512x512; Liver; Slice 64 of 105; Computed tomography
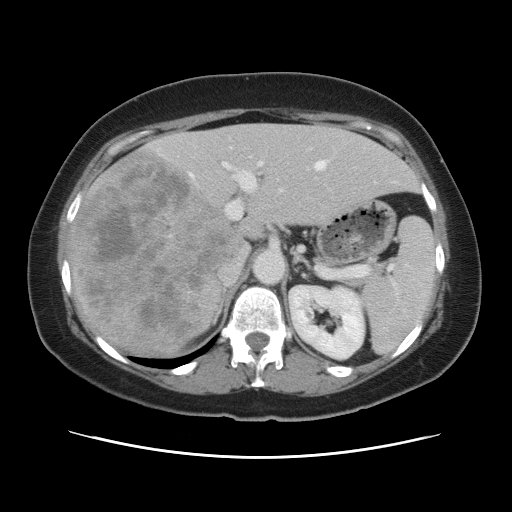 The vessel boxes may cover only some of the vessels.
{"liver_tumor": ["bbox(75, 152, 236, 349)"], "hepatic_vessel": ["bbox(258, 162, 262, 165)", "bbox(221, 257, 243, 285)", "bbox(278, 189, 282, 192)", "bbox(234, 171, 255, 191)", "bbox(225, 199, 242, 219)", "bbox(222, 162, 231, 168)", "bbox(230, 146, 231, 148)", "bbox(299, 248, 302, 251)", "bbox(315, 161, 327, 169)"]}